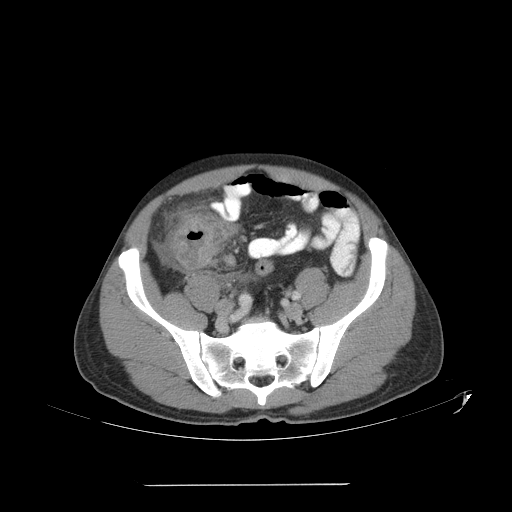
Computed tomography, 512x512 px
The colon tumor is bounded by (172,219,217,271).